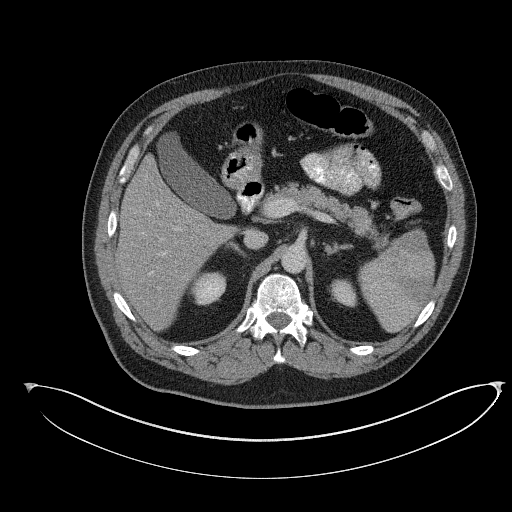

Abdomen; CT scan slice
Pancreas at region(274, 183, 355, 229); region(360, 221, 387, 247).
Pancreatic tumor at region(353, 206, 371, 234).